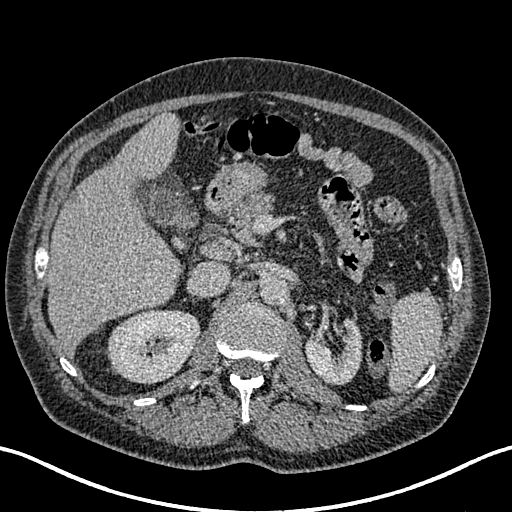
Computed tomography | Image size 512x512

Liver: <bbox>48, 114, 179, 351</bbox>.
Kidney: <bbox>306, 320, 360, 383</bbox>, <bbox>109, 311, 198, 382</bbox>.
Liver lesion: <bbox>60, 316, 72, 322</bbox>, <bbox>59, 291, 69, 302</bbox>.